FLAIR magnetic resonance.
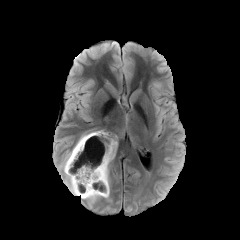
T1-weighted MR image.
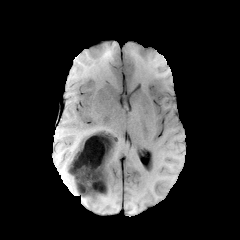
Post-contrast T1-weighted MR image.
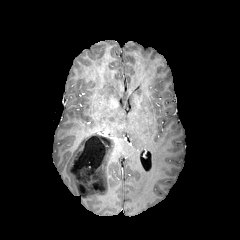
T2-weighted MR image.
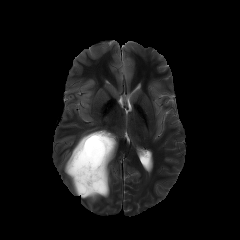
Head
The non-enhancing tumor core is located at (66, 132, 114, 195). 2 edema regions are located at (64, 142, 78, 193), (82, 162, 109, 201). The enhancing tumor lies within (82, 130, 105, 139).